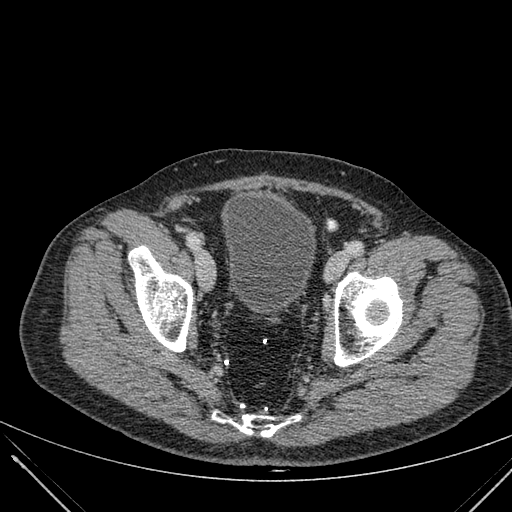
CT
Annotated regions:
* urinary bladder: region(224, 196, 316, 309)